Slice 96/155 | Image size 240x240 | Brain
FLAIR MR.
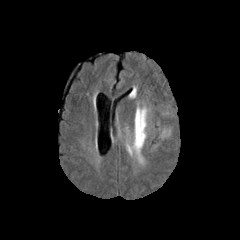
T1-weighted MR.
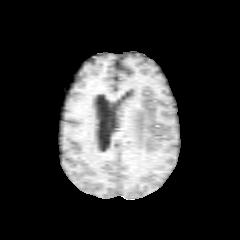
Post-contrast T1-weighted MR image.
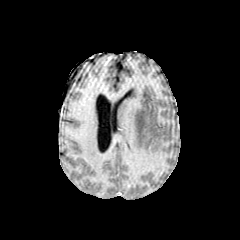
T2-weighted MR.
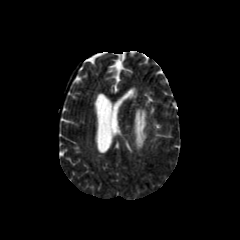
edema:
  - 129,87,136,97
  - 133,107,146,152